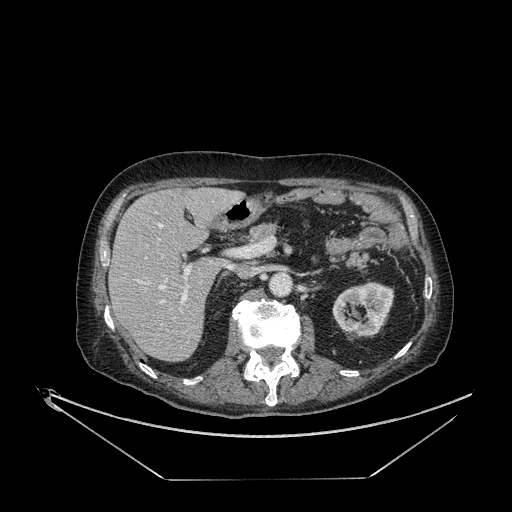 CT slice | 512x512
{
  "kidney": [
    "bbox(333, 282, 393, 335)"
  ],
  "liver": [
    "bbox(109, 188, 241, 361)"
  ]
}